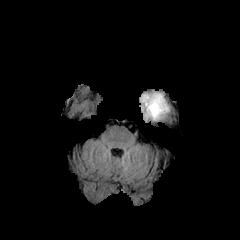
FLAIR MR.
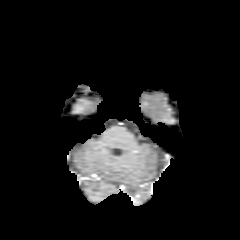
Same slice, T1-weighted MR image.
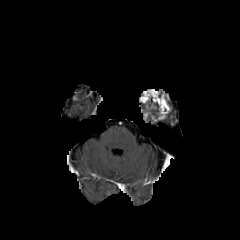
Post-contrast T1-weighted MR.
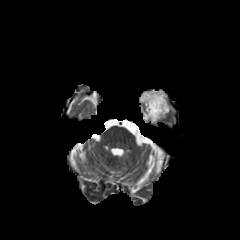
T2-weighted magnetic resonance.
Head
enhancing tumor: bbox(141, 92, 170, 119) | non-enhancing tumor core: bbox(146, 99, 159, 116)